CT. Liver.
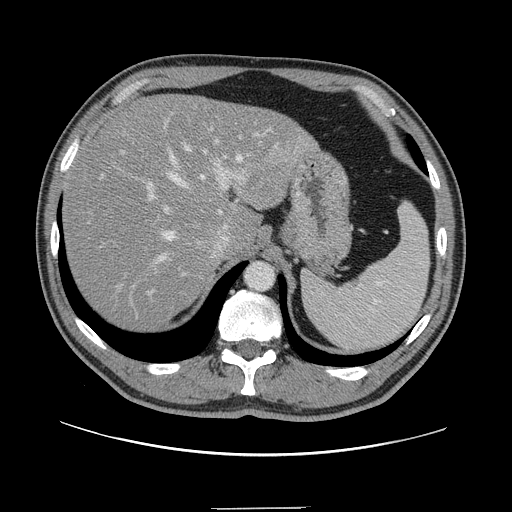 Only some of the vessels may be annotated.
Liver tumor: 243,170,286,209.
Most prominent 15 of 20 hepatic vessel regions: 156,255,164,262; 148,184,153,200; 255,134,261,136; 204,150,207,153; 185,145,190,149; 239,176,244,179; 170,175,186,187; 216,140,218,143; 237,156,242,161; 164,207,168,212; 218,166,234,190; 201,175,205,178; 171,154,176,164; 164,232,174,240; 147,291,153,294.